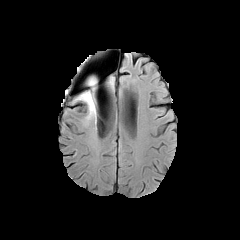
FLAIR MRI.
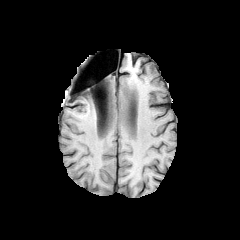
T1-weighted MR image.
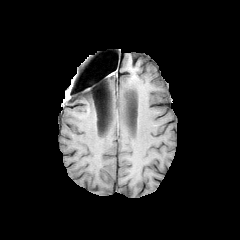
Same slice, post-contrast T1-weighted MR image.
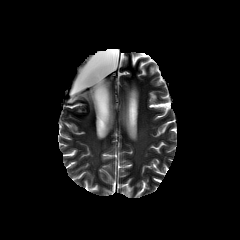
T2-weighted magnetic resonance of the same slice.
Brain
non-enhancing_tumor_core:
  - 89, 78, 95, 101
edema:
  - 72, 77, 97, 119